CT image | Abdomen
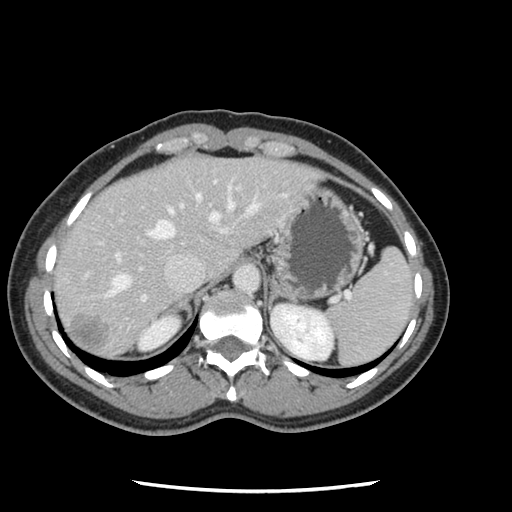 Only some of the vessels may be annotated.
Hepatic vessel: bounding box x1=219 y1=227 x2=225 y2=231, x1=148 y1=220 x2=173 y2=237, x1=141 y1=295 x2=145 y2=299, x1=210 y1=212 x2=218 y2=225, x1=107 y1=274 x2=130 y2=294, x1=228 y1=186 x2=230 y2=190, x1=180 y1=202 x2=182 y2=206, x1=166 y1=205 x2=171 y2=211, x1=195 y1=193 x2=200 y2=199, x1=227 y1=196 x2=233 y2=207, x1=247 y1=200 x2=258 y2=211, x1=116 y1=253 x2=120 y2=260.
Liver tumor: bounding box x1=70 y1=316 x2=108 y2=353.